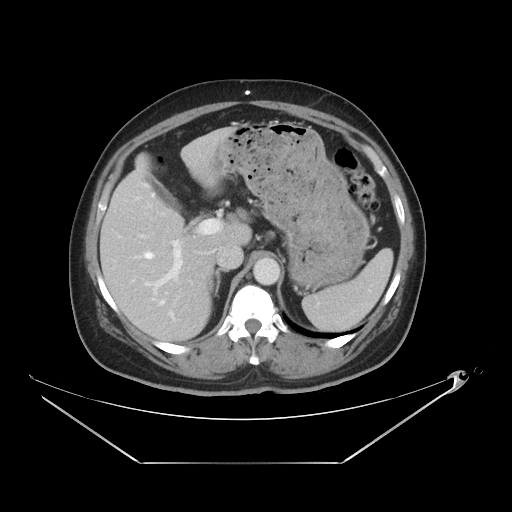

CT scan slice

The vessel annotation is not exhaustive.
hepatic vessel: 156,242,180,285; 146,253,151,257